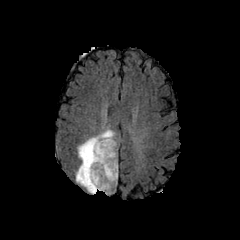
FLAIR magnetic resonance.
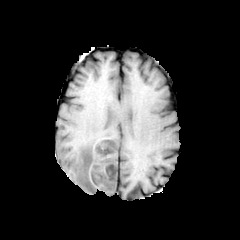
T1-weighted MR of the same slice.
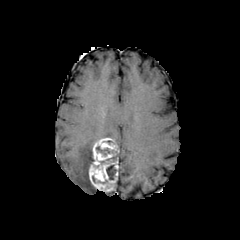
Post-contrast T1-weighted MR image of the same slice.
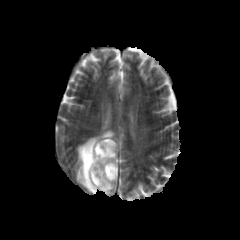
T2-weighted MRI of the same slice.
240x240 px, Head
edema:
  - 75, 129, 115, 194
non-enhancing_tumor_core:
  - 106, 165, 115, 179
enhancing_tumor:
  - 89, 137, 118, 193